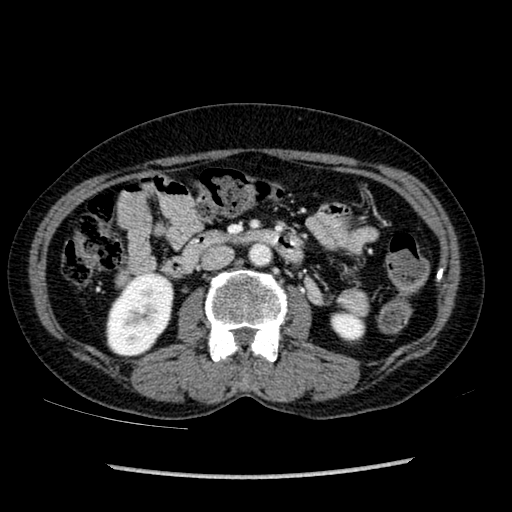 CT scan slice
* kidney: [x1=333, y1=315, x2=361, y2=338], [x1=108, y1=274, x2=172, y2=355]